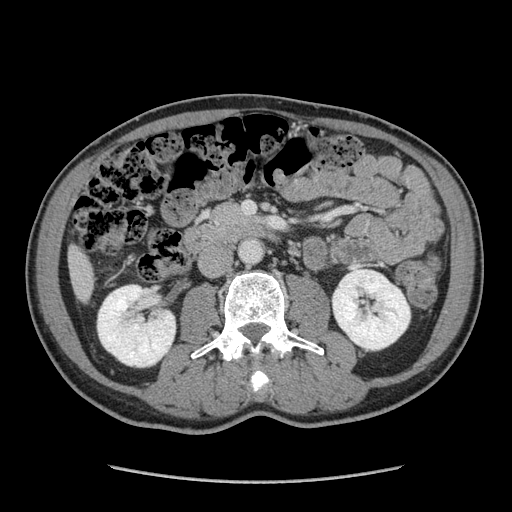 CT slice, Abdomen
* pancreas: left=212, top=204, right=249, bottom=231